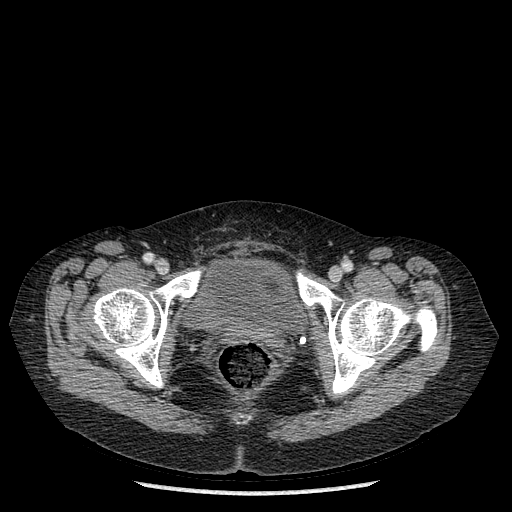 CT image.

<segmentation>
  <urinary_bladder>box(188, 255, 303, 341)</urinary_bladder>
  <bone>box(296, 272, 437, 395); box(89, 269, 201, 387)</bone>
</segmentation>